Brain.
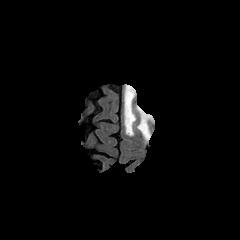
FLAIR magnetic resonance.
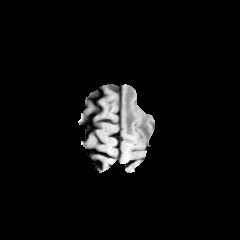
T1-weighted MR.
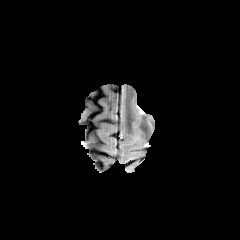
Same slice, post-contrast T1-weighted magnetic resonance.
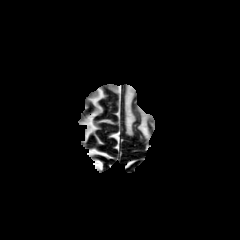
T2-weighted magnetic resonance.
Edema: bbox=[123, 84, 154, 143].